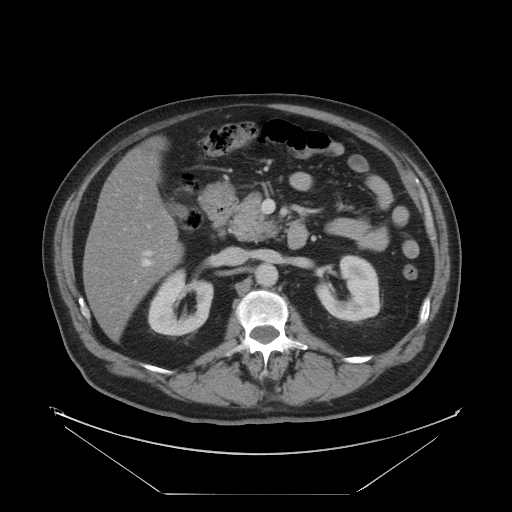
Abdomen, 512x512, CT slice
<segmentation>
  <pancreas>x1=235 y1=192 x2=276 y2=240</pancreas>
</segmentation>